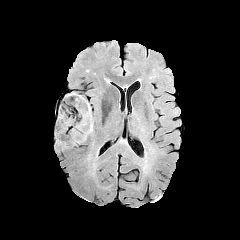
FLAIR magnetic resonance.
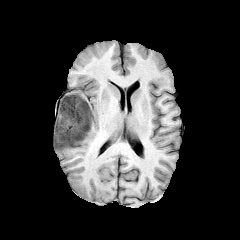
T1-weighted magnetic resonance.
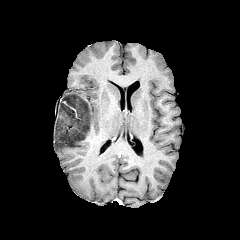
Same slice, post-contrast T1-weighted magnetic resonance.
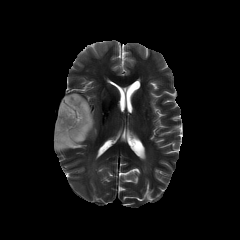
Same slice, T2-weighted MR.
Brain
{"non-enhancing_tumor_core": ["55 94 92 149"], "edema": ["59 94 73 112"]}